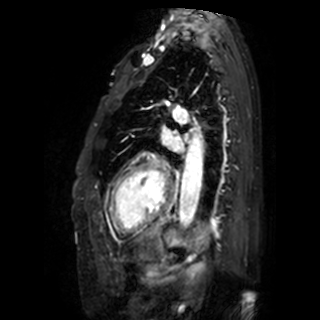
MRI slice
Left atrium: 161,131,183,152.